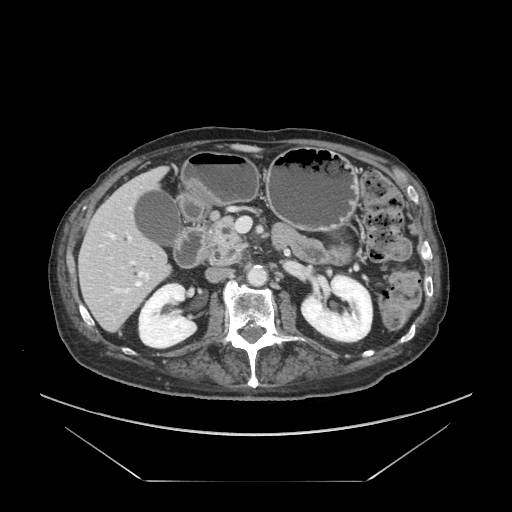 Computed tomography
Pancreas = bbox(208, 216, 245, 264).